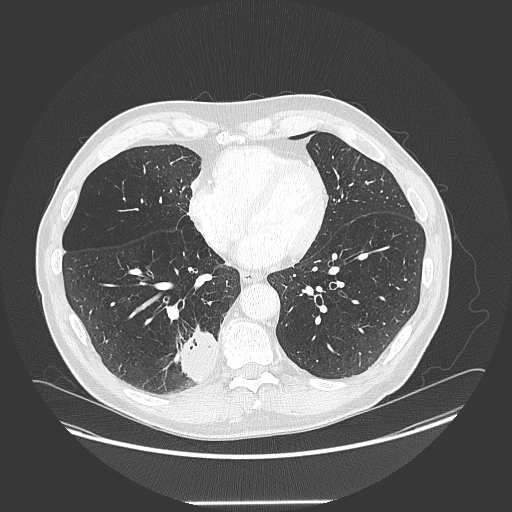
Chest. CT scan slice.
{"lung_tumor": ["(left=176, top=326, right=218, bottom=382)"]}